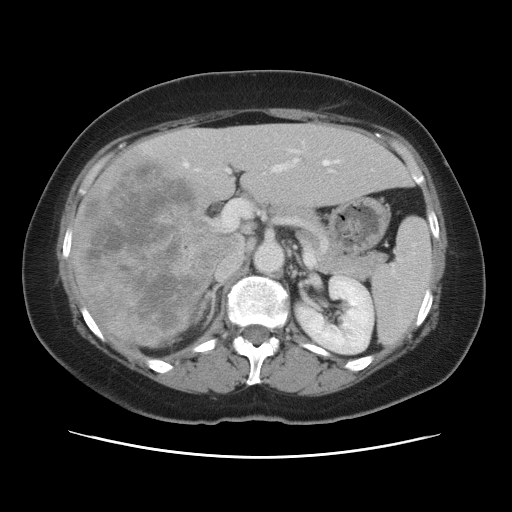
CT
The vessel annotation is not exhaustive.
<segmentation>
  <liver_tumor>x1=78, y1=155, x2=216, y2=344</liver_tumor>
  <hepatic_vessel>x1=216, y1=257, x2=242, y2=279; x1=307, y1=249, x2=312, y2=251; x1=334, y1=160, x2=339, y2=162; x1=226, y1=169, x2=228, y2=171; x1=184, y1=162, x2=187, y2=166; x1=286, y1=219, x2=298, y2=221; x1=211, y1=199, x2=251, y2=232; x1=289, y1=149, x2=297, y2=152; x1=273, y1=157, x2=299, y2=171; x1=323, y1=160, x2=333, y2=172; x1=303, y1=141, x2=304, y2=143</hepatic_vessel>
</segmentation>